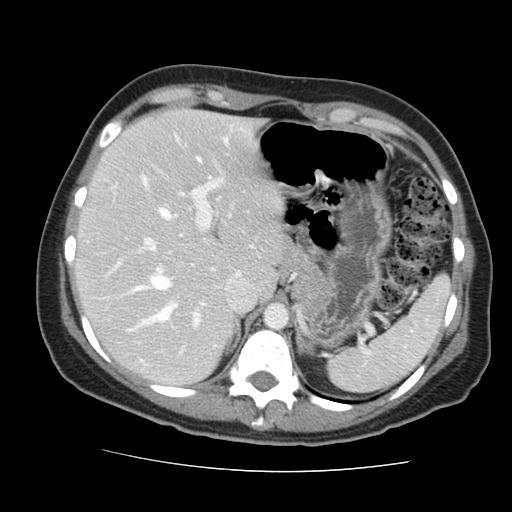
Liver; CT scan slice
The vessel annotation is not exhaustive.
Annotated regions:
* hepatic vessel: 193 313 198 324, 142 303 176 324, 191 178 219 227, 127 329 132 331, 224 137 226 142, 132 287 145 291, 175 137 177 141, 197 158 199 161, 151 269 169 289, 144 239 154 250, 116 262 119 266